Slice 511/771. CT scan slice.
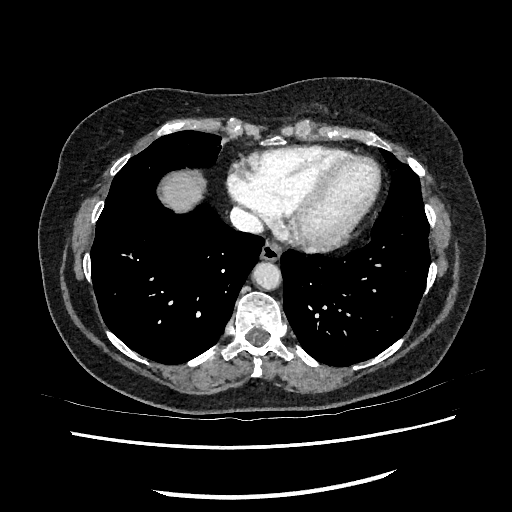 liver: {"x1": 162, "y1": 172, "x2": 201, "y2": 209}